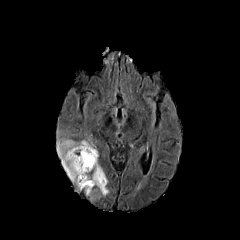
FLAIR MRI.
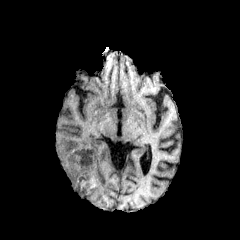
T1-weighted MR.
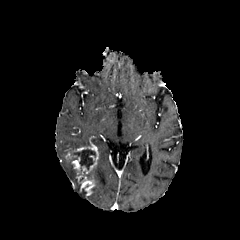
Same slice, post-contrast T1-weighted MRI.
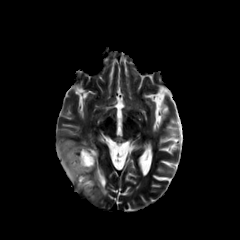
T2-weighted MR.
Head
Edema — x1=85, y1=163, x2=108, y2=195; x1=59, y1=139, x2=89, y2=190.
Enhancing tumor — x1=74, y1=146, x2=98, y2=174; x1=76, y1=171, x2=95, y2=195; x1=72, y1=157, x2=80, y2=170.
Non-enhancing tumor core — x1=71, y1=148, x2=95, y2=172.